CT slice | Slice 272 of 771 | Abdomen
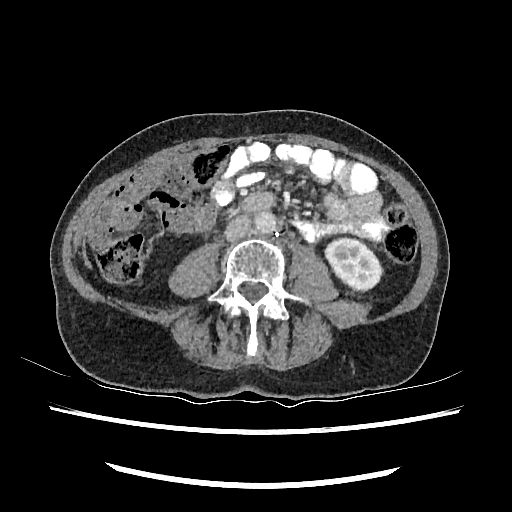
The kidney appears at [326, 239, 380, 288].